FLAIR MR.
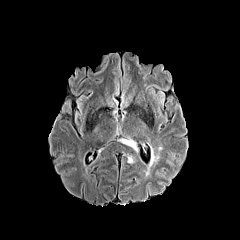
T1-weighted MRI.
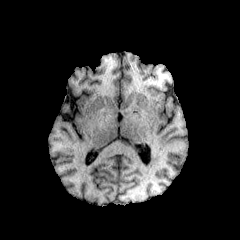
Post-contrast T1-weighted MRI.
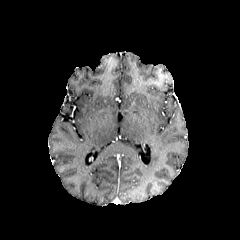
T2-weighted MR image.
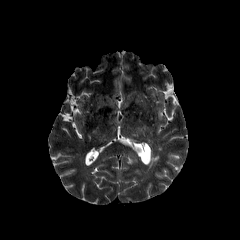
Edema: <bbox>143, 142, 162, 176</bbox>, <bbox>117, 139, 135, 148</bbox>.